512x512, Slice index 80, CT image
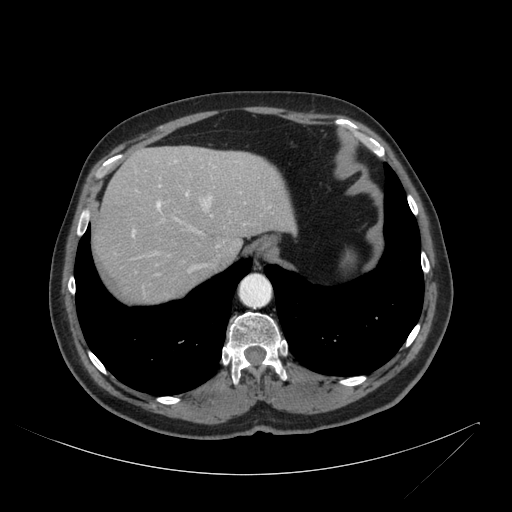

{
  "liver": [
    "94:146:296:300"
  ]
}